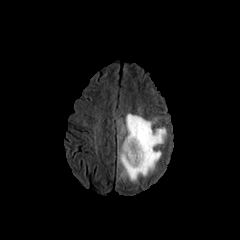
FLAIR MRI.
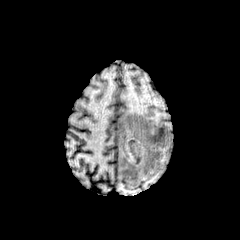
Same slice, T1-weighted MR.
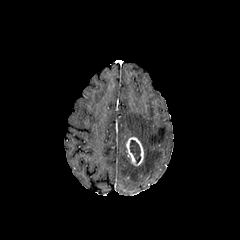
Post-contrast T1-weighted MR image of the same slice.
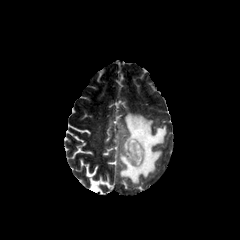
T2-weighted MRI.
240x240 px. Brain.
The enhancing tumor appears at x1=125, y1=137, x2=143, y2=165. The edema is at x1=117, y1=113, x2=167, y2=184. The non-enhancing tumor core is located at x1=130, y1=140, x2=141, y2=162.